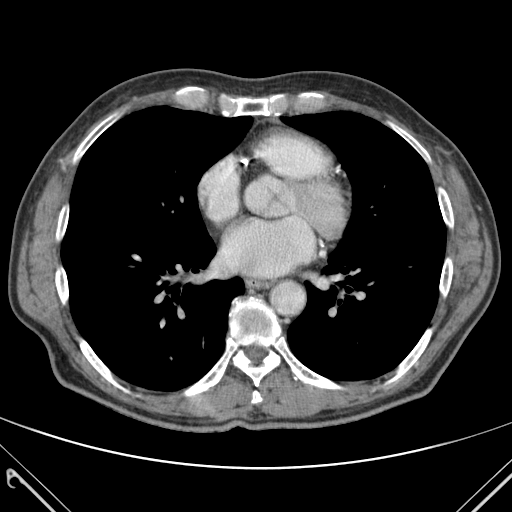
Computed tomography; 512x512

- lung: left=282, top=111, right=445, bottom=380; left=61, top=106, right=252, bottom=390
- bone: left=56, top=263, right=68, bottom=302; left=221, top=93, right=326, bottom=115; left=80, top=341, right=121, bottom=388; left=388, top=123, right=429, bottom=159; left=74, top=104, right=133, bottom=160; left=56, top=207, right=68, bottom=244; left=252, top=391, right=261, bottom=402; left=185, top=297, right=339, bottom=395; left=438, top=188, right=453, bottom=226; left=173, top=87, right=203, bottom=94; left=390, top=330, right=431, bottom=381; left=440, top=259, right=452, bottom=295